240x240
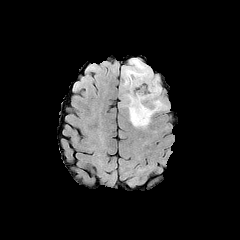
FLAIR MR image.
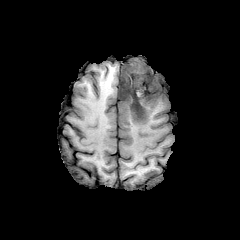
Same slice, T1-weighted MR.
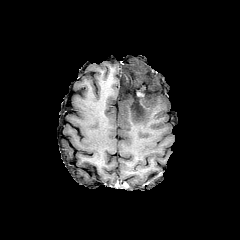
Same slice, post-contrast T1-weighted MR.
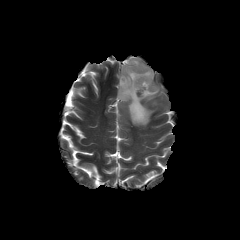
T2-weighted magnetic resonance.
Edema: (120,58,163,127).
Non-enhancing tumor core: (122,72,152,116).